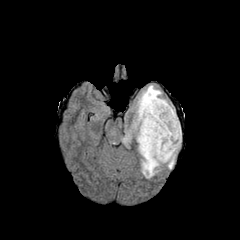
FLAIR MR.
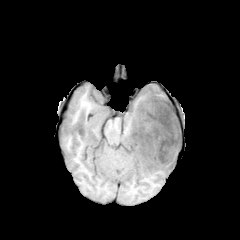
Same slice, T1-weighted MR image.
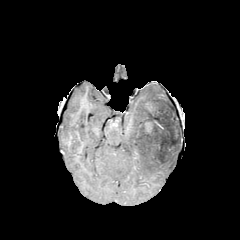
Post-contrast T1-weighted magnetic resonance.
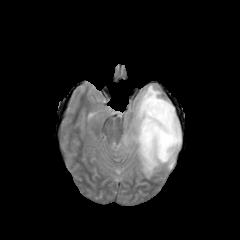
T2-weighted MR image.
Head
Edema at 122,85,181,178.
Non-enhancing tumor core at 143,96,175,152.